Brain. Slice 101 of 155.
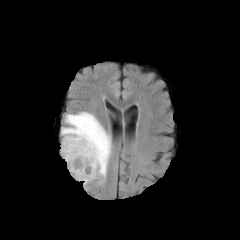
FLAIR MR image.
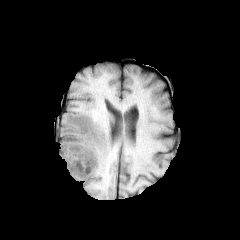
T1-weighted MR.
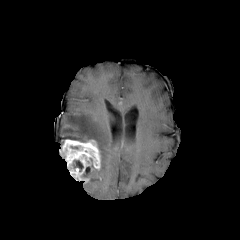
Post-contrast T1-weighted MRI.
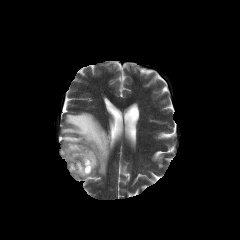
T2-weighted MR image of the same slice.
Edema: bounding box left=61, top=112, right=110, bottom=176.
Enhancing tumor: bounding box left=60, top=139, right=100, bottom=183.